Abdomen. Slice index 402. CT. 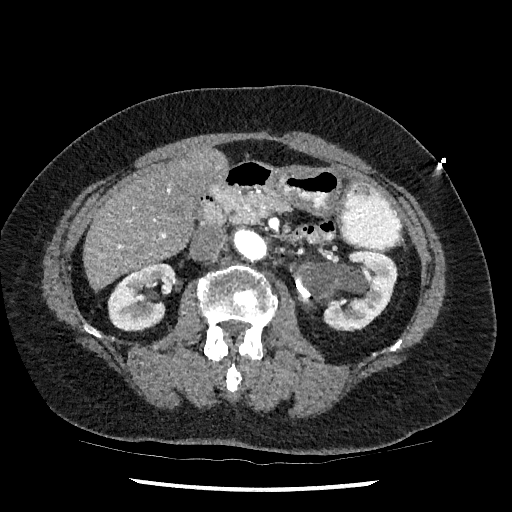

Kidney: bounding box <bbox>108, 264, 175, 330</bbox>, <bbox>324, 250, 396, 330</bbox>.
Liver: bounding box <bbox>84, 149, 227, 290</bbox>.